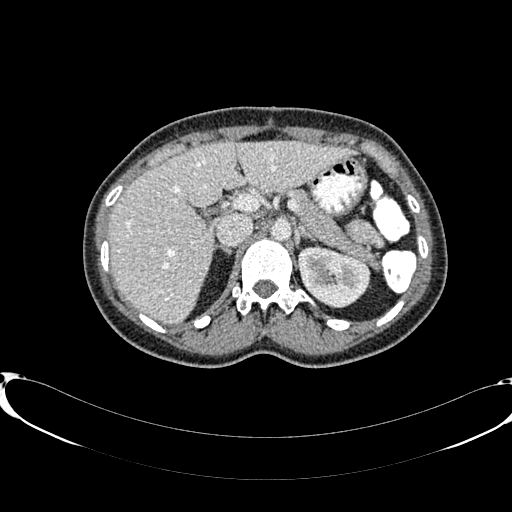 Abdomen | CT slice
Liver — box=[108, 141, 357, 322].
Kidney — box=[299, 248, 368, 308].